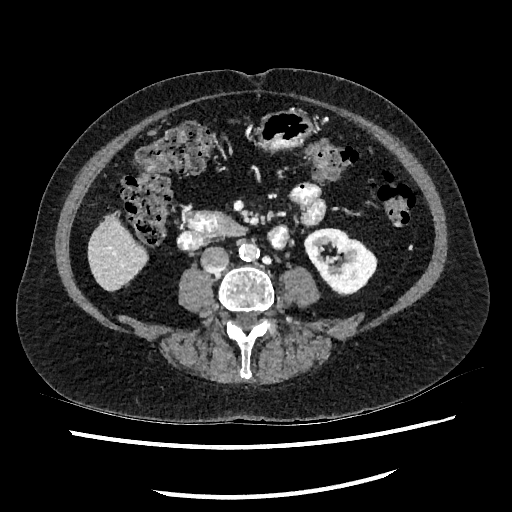 CT slice
liver: bbox=[89, 218, 146, 290] | kidney: bbox=[305, 224, 375, 292]